Hippocampus. MR.
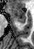

Segmented structures:
* anterior hippocampus: 9:8:25:22